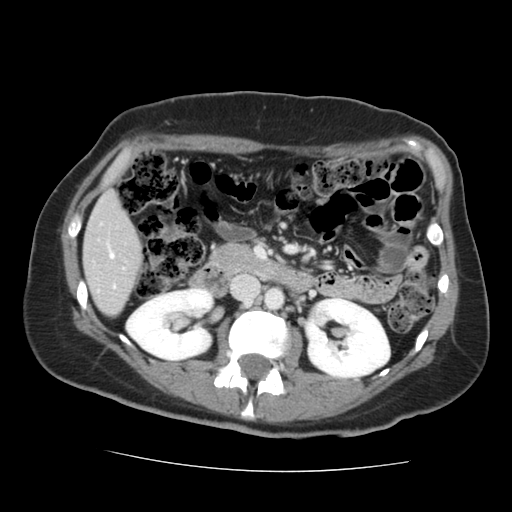 CT image. 512x512 px. Liver.
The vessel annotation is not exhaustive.
Hepatic vessel — rect(108, 246, 113, 258).